Brain
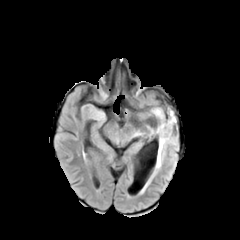
FLAIR MR image.
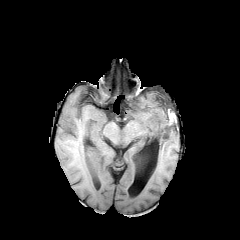
T1-weighted MRI.
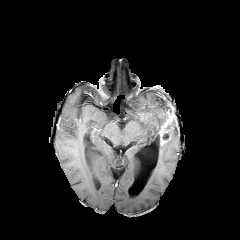
Post-contrast T1-weighted MR.
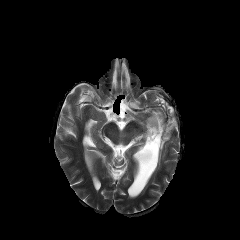
T2-weighted magnetic resonance.
Non-enhancing tumor core: rect(162, 132, 170, 141); rect(160, 108, 172, 118); rect(150, 123, 162, 147).
Edema: rect(134, 124, 157, 136); rect(144, 113, 177, 189); rect(151, 105, 169, 123).
Enhancing tumor: rect(158, 116, 173, 146).